Slice 47/121 | Computed tomography | Image width 418 mm

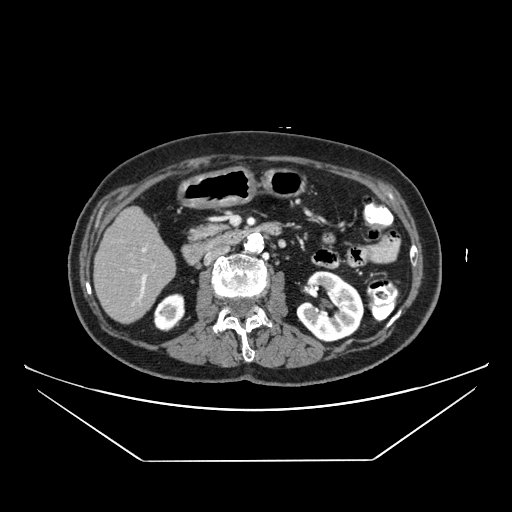 The pancreas is bounded by 186,222,229,242.